Field of view 400x400 mm | CT image | Slice index 384

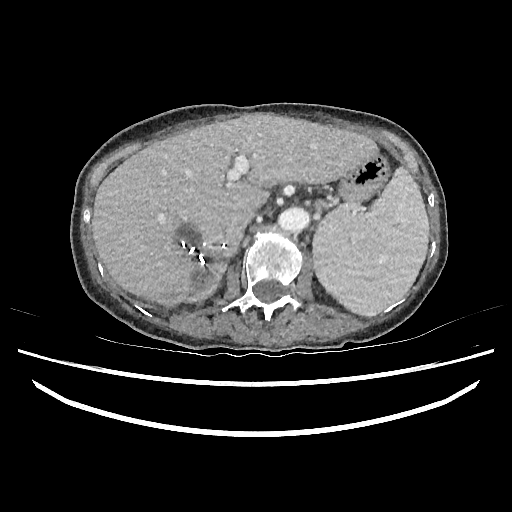
2 hepatic lesion regions are bounded by bbox=[191, 269, 209, 292]; bbox=[183, 231, 199, 245]. The liver is bounded by bbox=[92, 114, 375, 304].